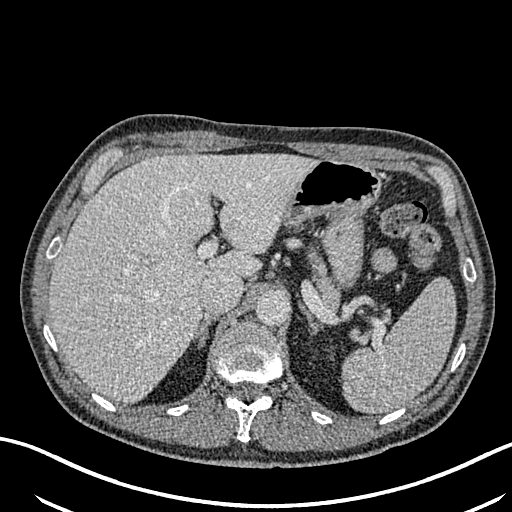

CT scan slice | Image size 512x512
The liver appears at box(49, 153, 318, 403).